Field of view 350x350 mm. CT image. 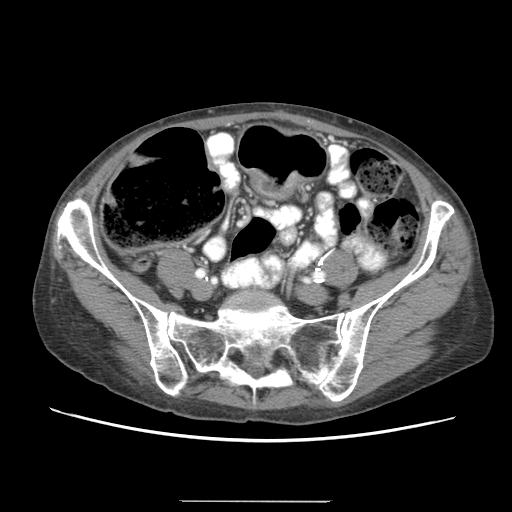

<segmentation>
  <colon_tumor>(x1=247, y1=168, x2=303, y2=198)</colon_tumor>
</segmentation>